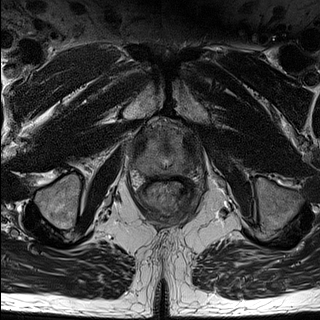
T2-weighted magnetic resonance.
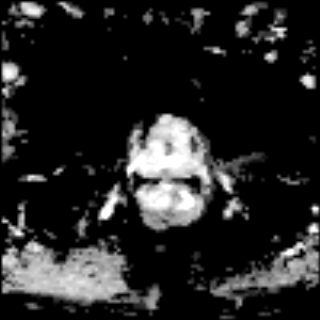
Same slice, ADC MRI.
Prostate
{
  "prostate_transition_zone": [
    "bbox(154, 136, 176, 168)"
  ],
  "prostate_peripheral_zone": [
    "bbox(141, 135, 186, 176)"
  ]
}